CT scan slice; Liver
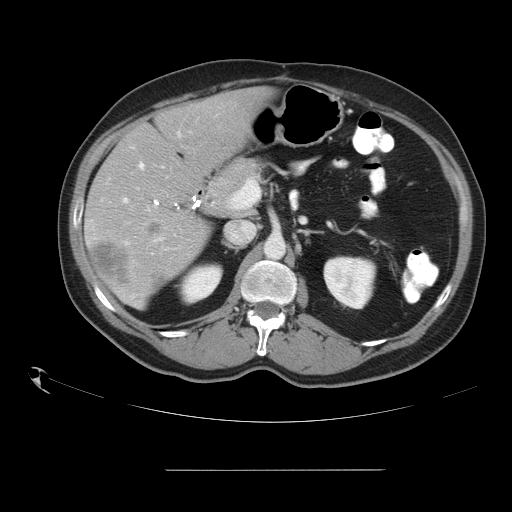 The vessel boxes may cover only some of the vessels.
3 hepatic vessel regions are located at (123, 198, 127, 202), (178, 133, 180, 136), (139, 163, 143, 168). 2 liver tumor regions are bounded by (148, 221, 160, 234), (91, 246, 128, 287).